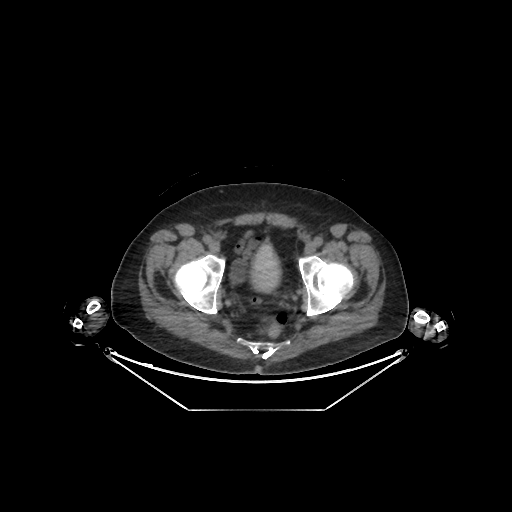

CT slice | Lower abdomen

{"urinary_bladder": ["(250, 244, 280, 292)"]}